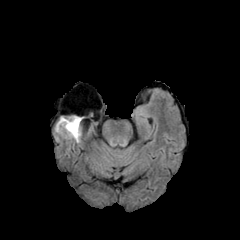
FLAIR MRI.
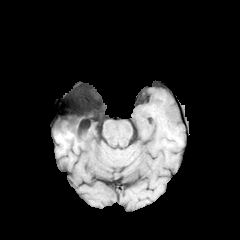
Same slice, T1-weighted MR image.
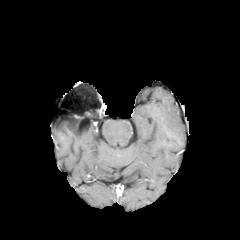
Post-contrast T1-weighted MR image of the same slice.
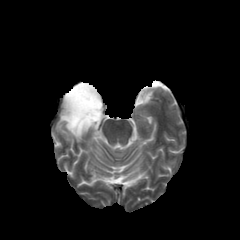
Same slice, T2-weighted MR image.
Brain | Image size 240x240
• non-enhancing tumor core: 62, 112, 95, 133
• edema: 54, 116, 81, 142